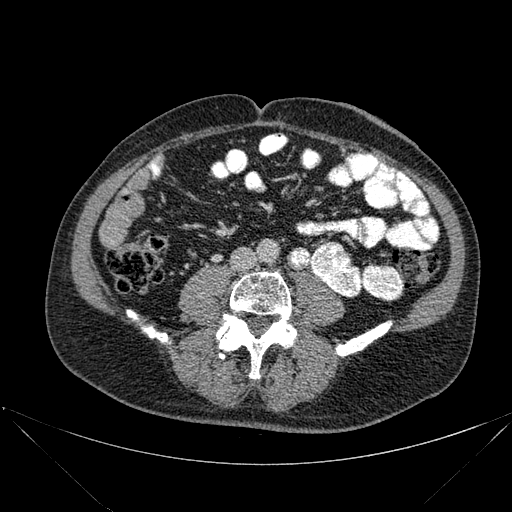 CT. {
  "bone": [
    "(x1=216, y1=272, x2=296, y2=378)",
    "(x1=127, y1=310, x2=137, y2=319)",
    "(x1=336, y1=322, x2=391, y2=355)",
    "(x1=142, y1=326, x2=167, y2=341)"
  ]
}